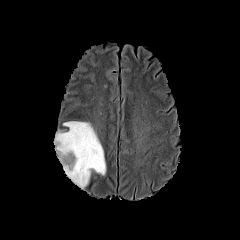
FLAIR MR image.
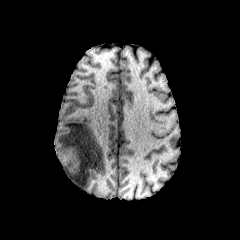
T1-weighted MR.
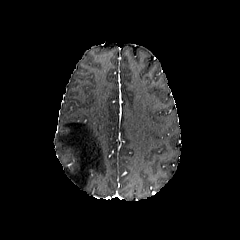
Post-contrast T1-weighted MR image.
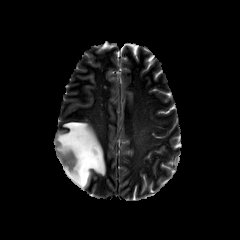
Same slice, T2-weighted MR.
Brain
The non-enhancing tumor core is bounded by 59:152:73:165. The edema lies within 53:121:106:189.